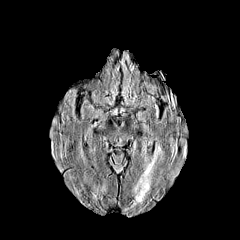
FLAIR MRI.
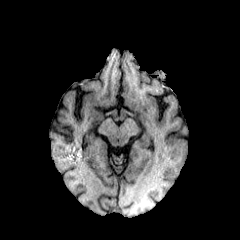
Same slice, T1-weighted magnetic resonance.
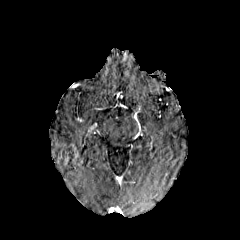
Same slice, post-contrast T1-weighted magnetic resonance.
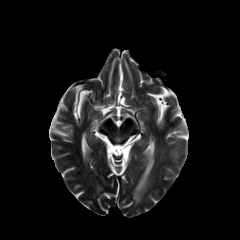
T2-weighted MR image of the same slice.
Image size 240x240.
<segmentation>
  <edema>[134,158,154,203]</edema>
</segmentation>